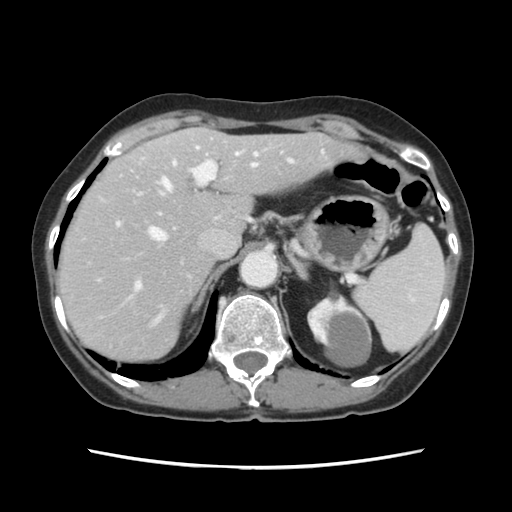
Abdomen | CT scan slice
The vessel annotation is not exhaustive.
- hepatic vessel: bbox=[288, 159, 292, 162]; bbox=[190, 160, 215, 183]; bbox=[173, 162, 175, 165]; bbox=[162, 179, 170, 190]; bbox=[196, 147, 198, 149]; bbox=[135, 282, 141, 290]; bbox=[254, 153, 257, 156]; bbox=[252, 163, 255, 166]; bbox=[149, 228, 165, 240]; bbox=[116, 222, 119, 225]; bbox=[235, 152, 239, 155]